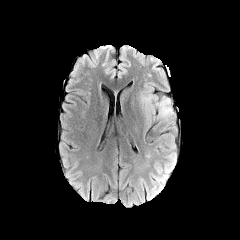
FLAIR MR image.
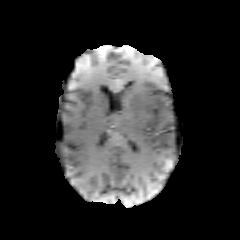
Same slice, T1-weighted magnetic resonance.
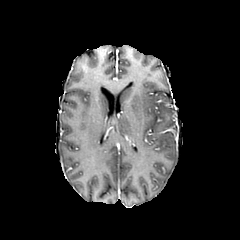
Post-contrast T1-weighted MR image.
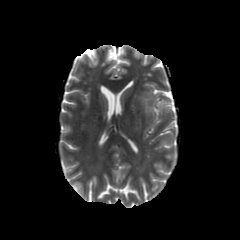
T2-weighted MRI.
Brain
edema:
  - [x1=140, y1=86, x2=176, y2=125]